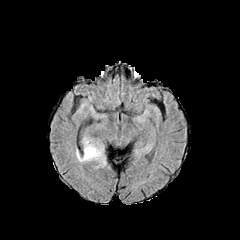
FLAIR MR image.
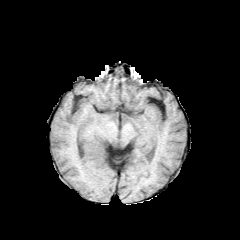
T1-weighted MR image of the same slice.
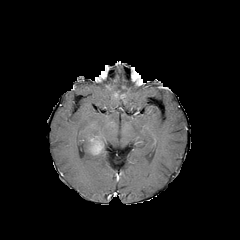
Post-contrast T1-weighted MR image.
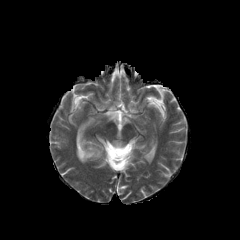
T2-weighted MR.
Enhancing tumor = left=88, top=138, right=104, bottom=155.
Edema = left=76, top=137, right=105, bottom=167.